CT
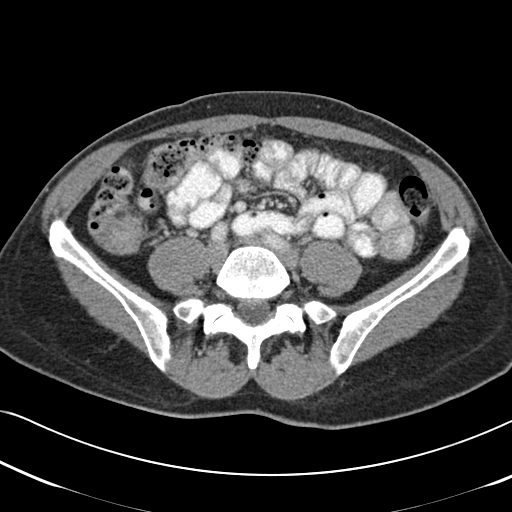 Colon tumor — box=[96, 214, 144, 254].